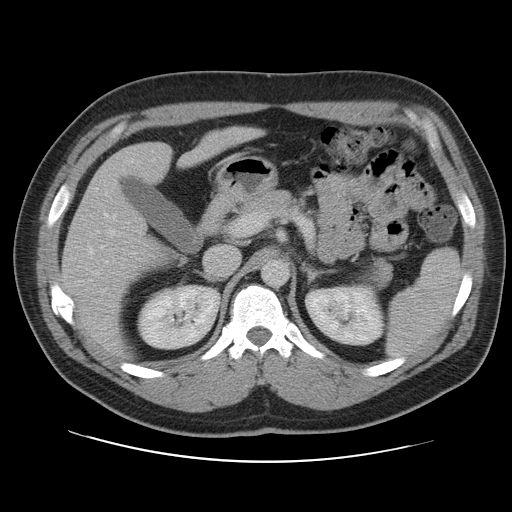 CT image | Image size 512x512 | Abdomen
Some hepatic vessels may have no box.
Hepatic vessel at 88:245:92:253, 104:213:115:218, 109:230:115:235.